Liver, Image width 358 mm, CT image 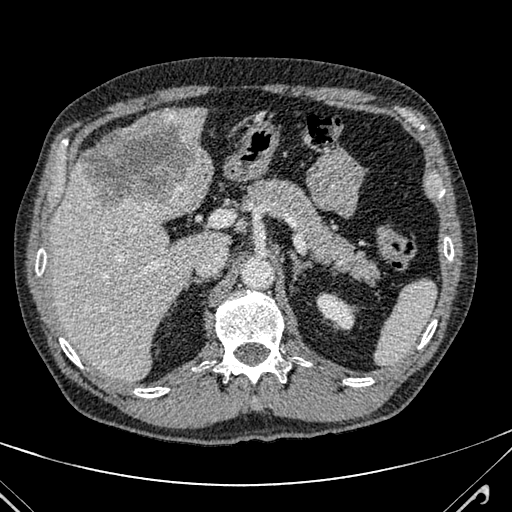
The hepatic lesion is bounded by bbox=[78, 110, 211, 205]. 3 liver regions are located at bbox=[164, 108, 205, 148]; bbox=[117, 117, 146, 132]; bbox=[49, 159, 230, 380].